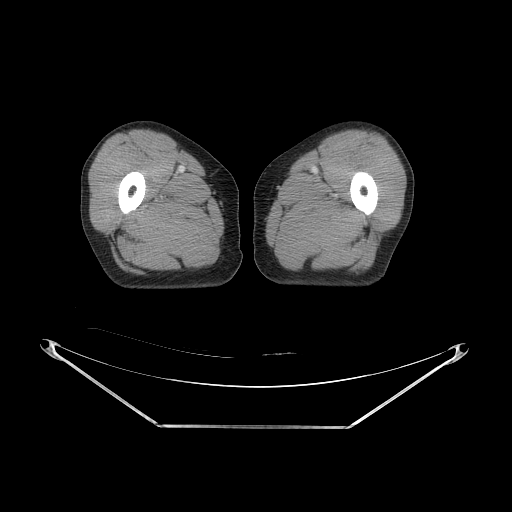

Computed tomography

<segmentation>
  <bone>(117, 175, 143, 219), (350, 176, 376, 219)</bone>
</segmentation>